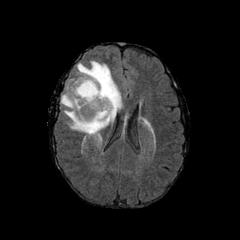
FLAIR magnetic resonance.
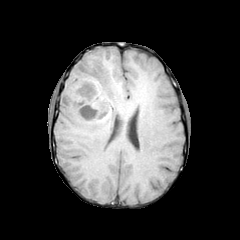
T1-weighted magnetic resonance of the same slice.
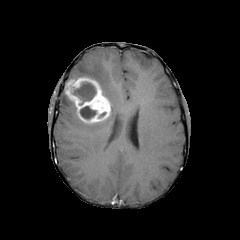
Post-contrast T1-weighted MR of the same slice.
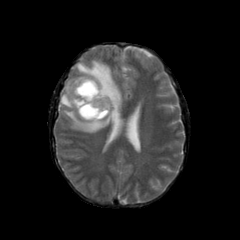
T2-weighted MR image.
Image size 240x240
2 non-enhancing tumor core regions are located at (80, 106, 96, 119), (73, 81, 96, 105). The edema is located at (61, 60, 122, 134). The enhancing tumor is located at (64, 77, 110, 123).